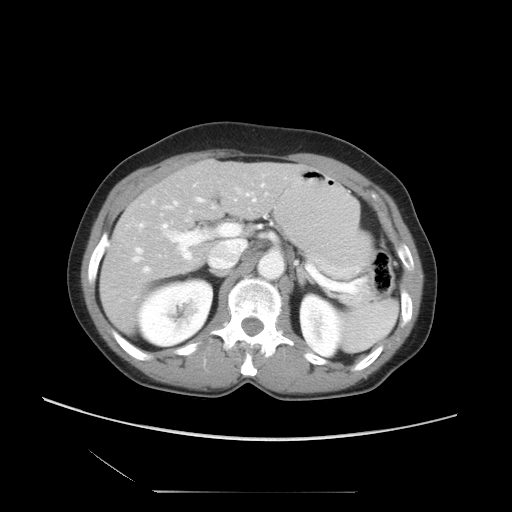 CT slice | Image size 512x512 | Abdomen

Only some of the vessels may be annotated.
The top 15 hepatic vessel regions (of 16) are bounded by [265, 193, 267, 194], [143, 266, 149, 271], [236, 188, 255, 200], [185, 218, 188, 220], [211, 250, 213, 253], [135, 223, 142, 227], [151, 200, 154, 203], [234, 197, 236, 200], [195, 197, 202, 202], [193, 184, 195, 186], [132, 247, 142, 261], [189, 210, 191, 212], [261, 183, 263, 186], [160, 223, 198, 259], [163, 201, 177, 208].